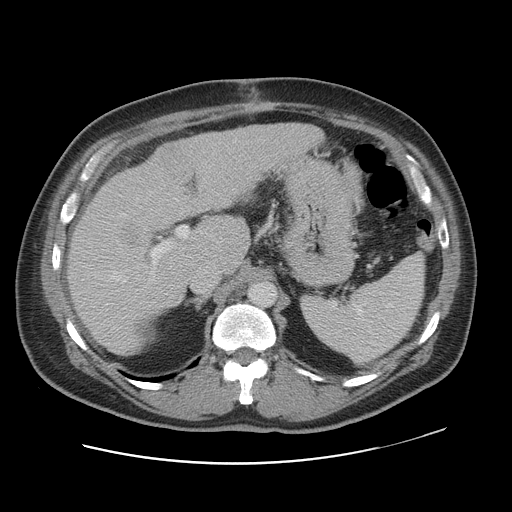

CT slice

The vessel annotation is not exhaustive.
hepatic vessel: (135, 277, 138, 280), (182, 196, 186, 198), (198, 257, 201, 259), (203, 179, 204, 180), (103, 284, 104, 285), (133, 297, 135, 299), (142, 241, 171, 282), (108, 275, 127, 282), (143, 285, 146, 287), (201, 185, 204, 186), (176, 225, 188, 237), (121, 264, 125, 265)